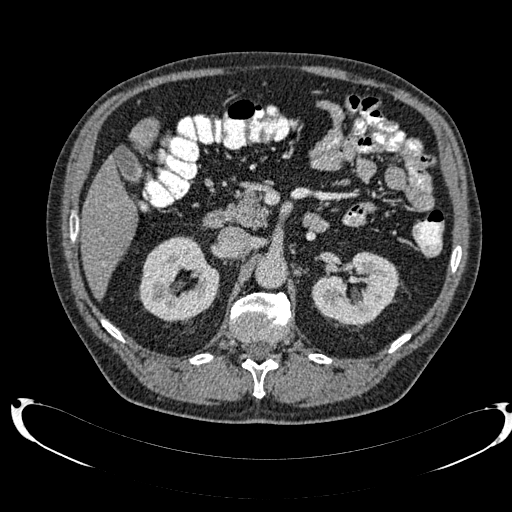

CT slice, Image size 512x512
<segmentation>
  <kidney>box=[139, 237, 218, 321]; box=[312, 252, 398, 326]</kidney>
  <liver>box=[81, 155, 137, 298]; box=[129, 117, 158, 148]</liver>
</segmentation>